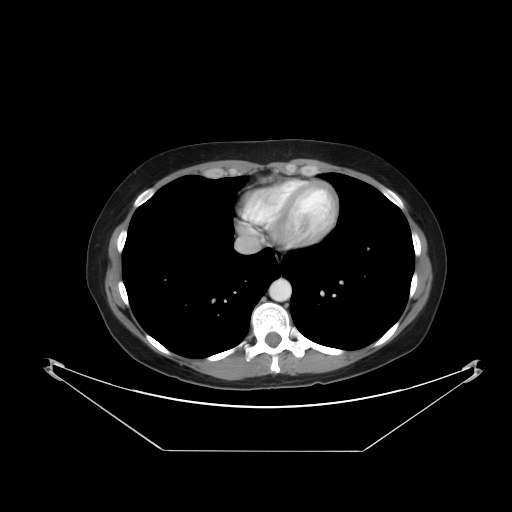 Liver; Computed tomography
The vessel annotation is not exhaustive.
{
  "hepatic_vessel": [
    "rect(237, 236, 245, 251)"
  ]
}